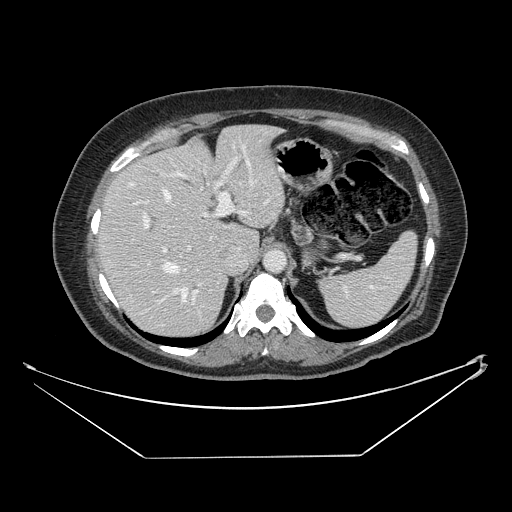
CT scan slice
Pancreas = bbox(289, 217, 314, 246).